FLAIR magnetic resonance.
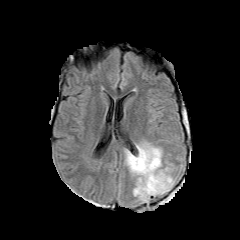
T1-weighted MRI.
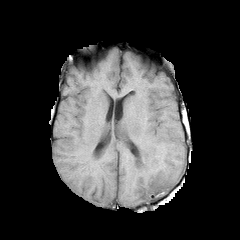
Post-contrast T1-weighted magnetic resonance.
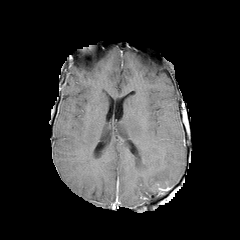
T2-weighted MR image.
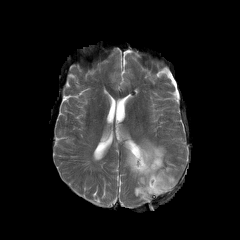
Brain
{"enhancing_tumor": ["[x1=157, y1=183, x2=171, y2=193]"], "edema": ["[x1=125, y1=141, x2=176, y2=202]"]}